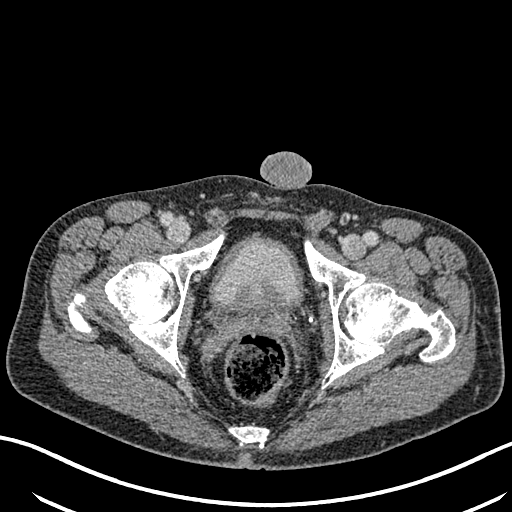 CT scan slice | Pelvis

Urinary bladder: bounding box box(213, 238, 300, 306).